FLAIR MR image.
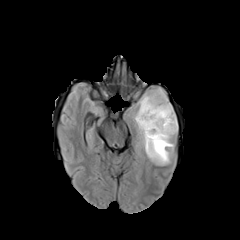
T1-weighted magnetic resonance.
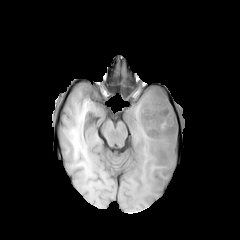
Post-contrast T1-weighted magnetic resonance.
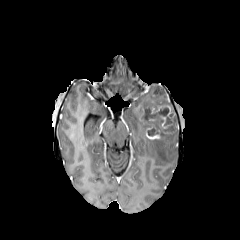
T2-weighted MRI.
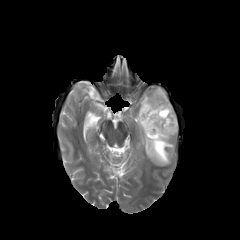
* non-enhancing tumor core: (left=138, top=85, right=177, bottom=138)
* edema: (left=130, top=92, right=177, bottom=166)